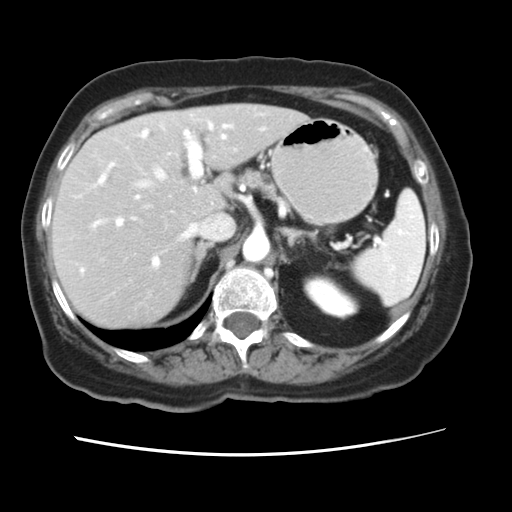 Computed tomography; Image size 512x512; Abdomen
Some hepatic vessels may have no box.
Top 15 of 18 hepatic vessel regions at [x1=208, y1=122, x2=212, y2=128], [x1=93, y1=174, x2=105, y2=186], [x1=108, y1=163, x2=113, y2=169], [x1=155, y1=169, x2=165, y2=179], [x1=91, y1=219, x2=103, y2=227], [x1=80, y1=269, x2=83, y2=274], [x1=116, y1=217, x2=122, y2=225], [x1=139, y1=130, x2=148, y2=137], [x1=190, y1=114, x2=193, y2=119], [x1=136, y1=181, x2=151, y2=187], [x1=222, y1=124, x2=232, y2=128], [x1=152, y1=257, x2=159, y2=267], [x1=221, y1=136, x2=225, y2=138], [x1=184, y1=130, x2=190, y2=135], [x1=181, y1=225, x2=194, y2=239].